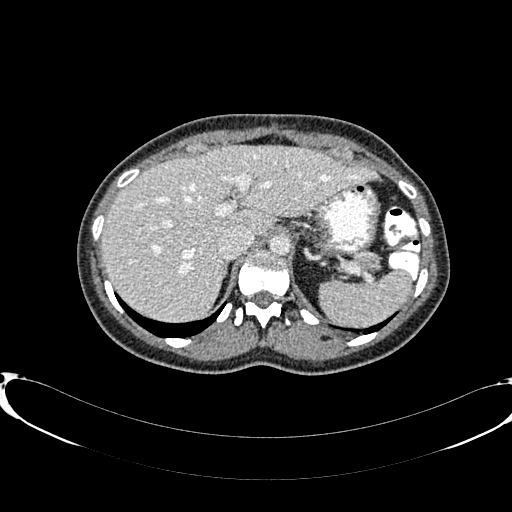
CT slice | Image size 512x512
Liver = (x1=102, y1=146, x2=375, y2=319).